CT 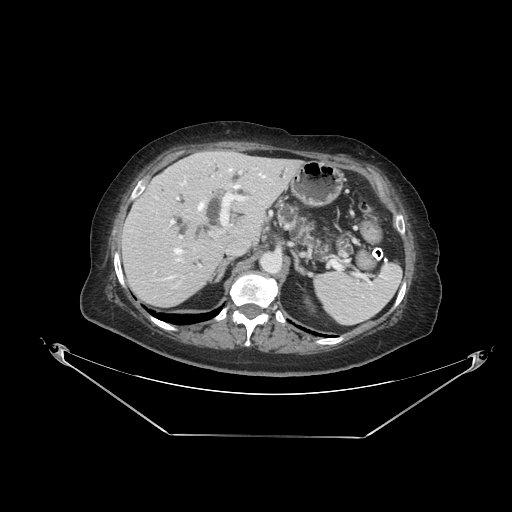 Pancreas: bbox(278, 205, 352, 260).